CT slice, Slice 74 of 151, Liver, Image width 399 mm
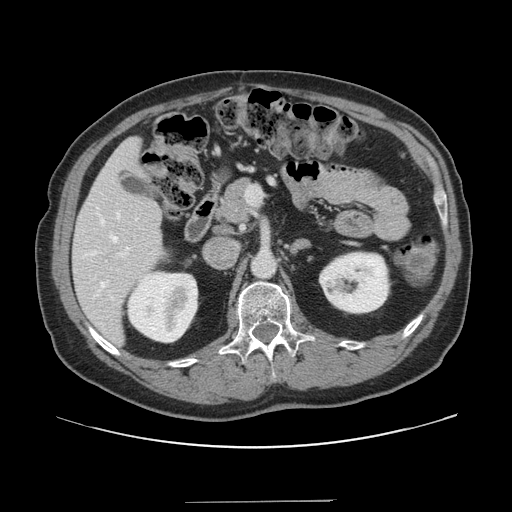

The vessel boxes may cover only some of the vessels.
Annotated regions:
• hepatic vessel: bbox=[117, 246, 130, 257]; bbox=[110, 235, 117, 242]; bbox=[100, 282, 105, 287]; bbox=[101, 218, 104, 224]; bbox=[246, 188, 260, 202]; bbox=[117, 212, 119, 218]